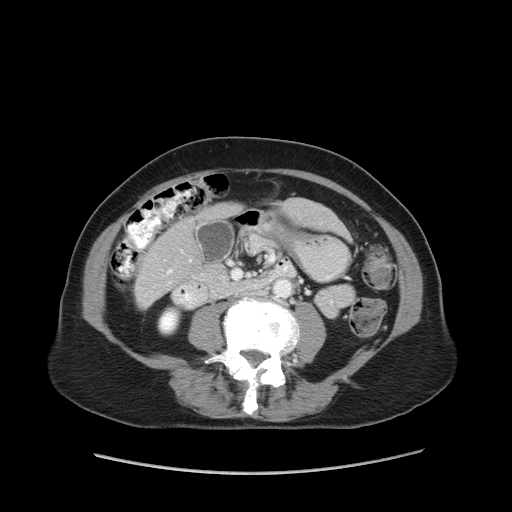

CT slice, Liver

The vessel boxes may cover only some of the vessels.
2 hepatic vessel regions are located at rect(168, 270, 171, 273); rect(189, 259, 191, 261).